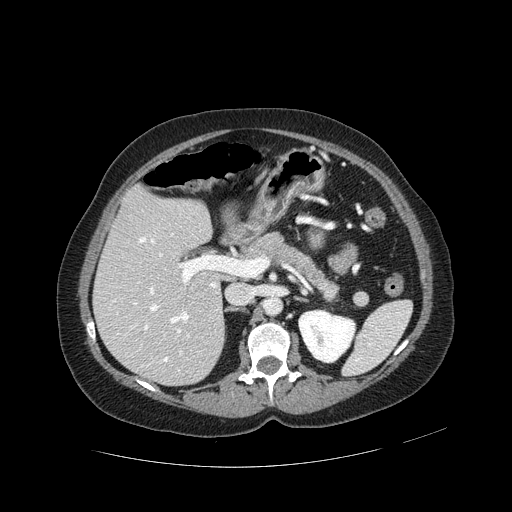
Image size 512x512, CT slice, Abdomen

pancreatic tumor: box(259, 237, 290, 260) | pancreas: box(244, 233, 338, 301)